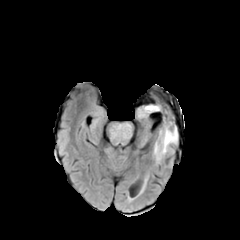
FLAIR magnetic resonance.
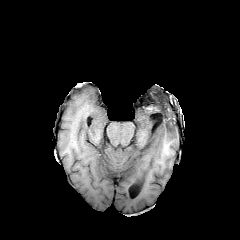
Same slice, T1-weighted MR.
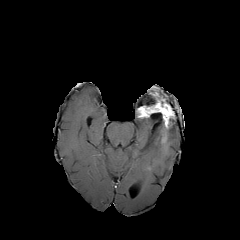
Post-contrast T1-weighted MR.
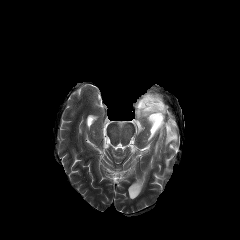
T2-weighted magnetic resonance of the same slice.
non-enhancing_tumor_core:
  - region(159, 120, 174, 143)
edema:
  - region(151, 125, 177, 164)
enhancing_tumor:
  - region(137, 100, 172, 130)